Field of view 240 mm wide, 1.00 mm slice spacing
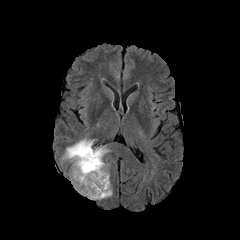
FLAIR MRI.
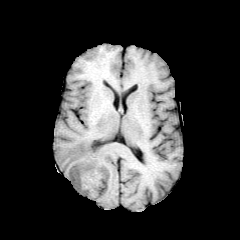
T1-weighted MRI.
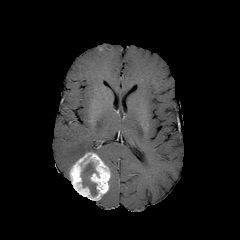
Post-contrast T1-weighted MR.
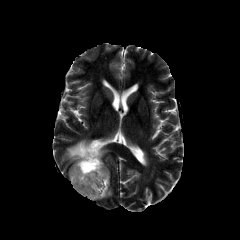
T2-weighted magnetic resonance.
edema:
  - box=[101, 183, 112, 199]
  - box=[62, 138, 109, 164]
non-enhancing_tumor_core:
  - box=[83, 162, 96, 195]
enhancing_tumor:
  - box=[69, 151, 110, 200]